Image size 33x52 | MRI | Medial temporal lobe | Field of view 33x52 mm 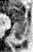 Segmented structures:
* anterior hippocampus: left=10, top=6, right=24, bottom=21
* posterior hippocampus: left=14, top=22, right=24, bottom=40